Slice 106 of 119 | CT slice | Image size 512x512

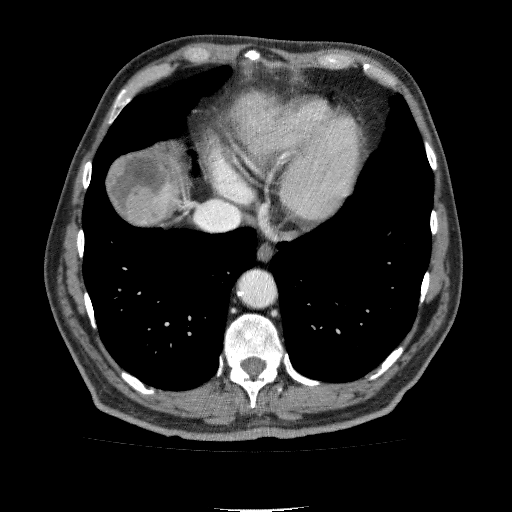

2 liver regions appear at x1=138, y1=143, x2=191, y2=226; x1=232, y1=93, x2=280, y2=157. 2 liver lesion regions are bounded by x1=257, y1=142, x2=273, y2=157; x1=105, y1=149, x2=172, y2=225.